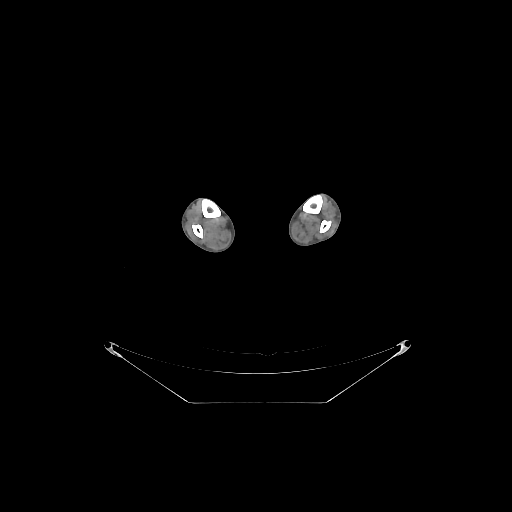
512x512 px | CT

4 bone regions are located at (201, 199, 220, 218), (192, 224, 202, 238), (320, 220, 331, 232), (303, 195, 322, 213).